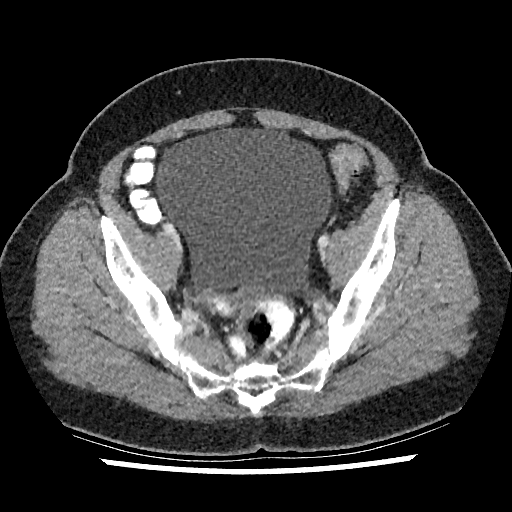
Computed tomography. Lower abdomen.
urinary bladder: (156,125,331,296)